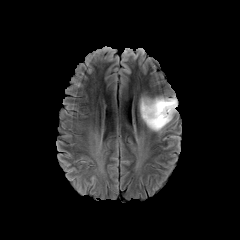
FLAIR MR.
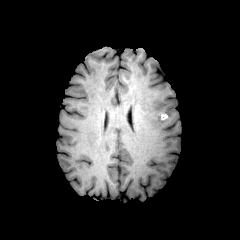
T1-weighted MRI.
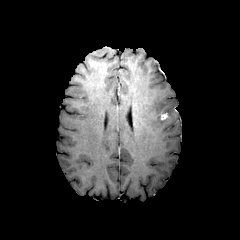
Post-contrast T1-weighted magnetic resonance.
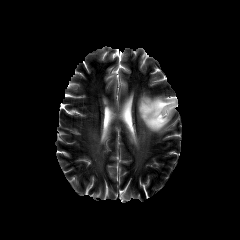
Same slice, T2-weighted MRI.
Brain.
Edema: bounding box 138:95:177:133.
Non-enhancing tumor core: bounding box 140:98:151:117, 154:110:167:120.